Slice 87 of 155
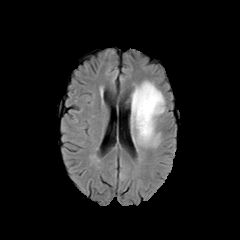
FLAIR MR.
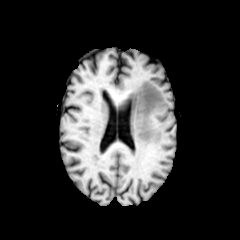
T1-weighted MR.
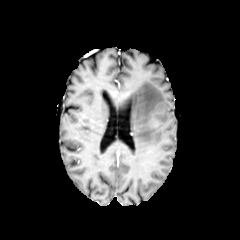
Same slice, post-contrast T1-weighted MRI.
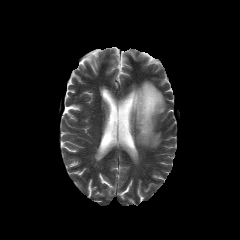
Same slice, T2-weighted MR.
Edema — x1=131 y1=81 x2=164 y2=144.